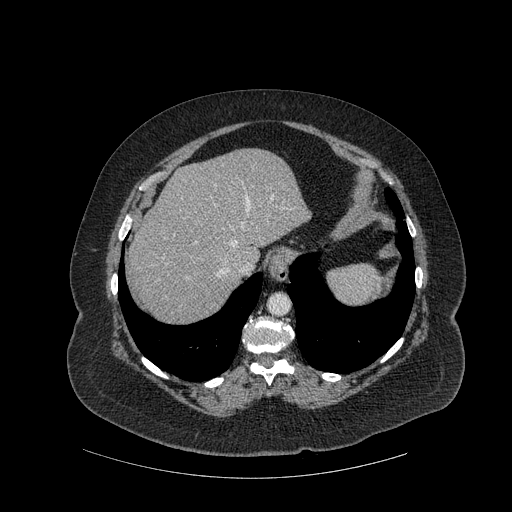

CT image

The liver appears at region(130, 149, 307, 324). 2 lung regions appear at region(287, 188, 414, 373); region(118, 260, 261, 381). 9 bone regions appear at region(322, 373, 340, 381); region(250, 359, 293, 384); region(407, 217, 415, 236); region(243, 318, 294, 353); region(205, 378, 223, 387); region(142, 357, 167, 378); region(111, 274, 117, 294); region(415, 267, 422, 287); region(381, 338, 403, 362).